Image width 368 mm, Slice 67/87, 512x512, CT 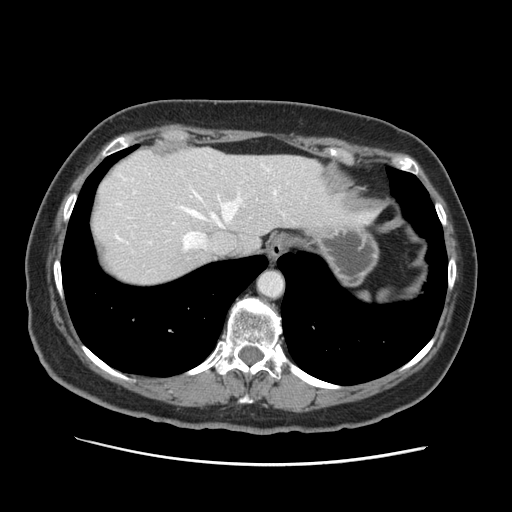

Annotated regions:
- spleen: (x1=375, y1=289, x2=397, y2=305), (x1=355, y1=292, x2=371, y2=304)